CT image

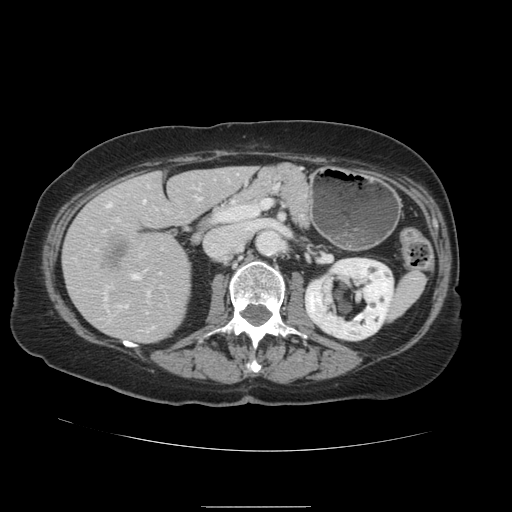

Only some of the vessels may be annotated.
Liver tumor at 106,242,127,263.
Hepatic vessel at 124,306,126,307; 195,197,199,199; 131,274,137,279; 105,203,110,207; 115,219,117,220; 143,200,144,202.